Image size 512x512. CT scan slice. Slice index 477. 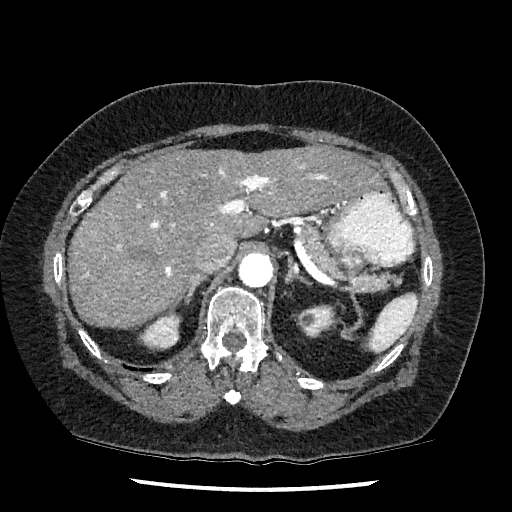 Liver — x1=68, y1=146, x2=384, y2=326.
Kidney — x1=142, y1=315, x2=178, y2=347; x1=310, y1=307, x2=332, y2=333.